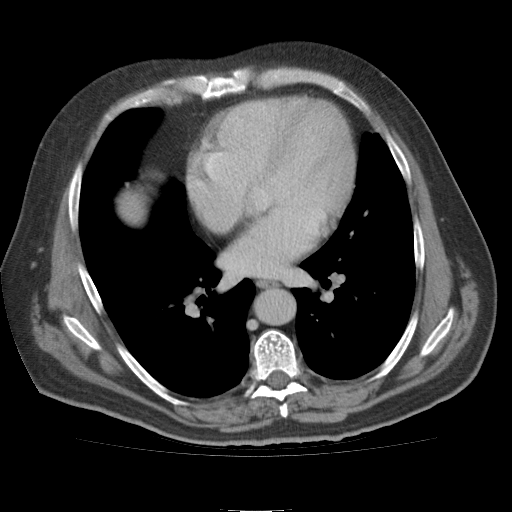
CT image
<segmentation>
  <liver>[x1=121, y1=183, x2=154, y2=221]</liver>
</segmentation>